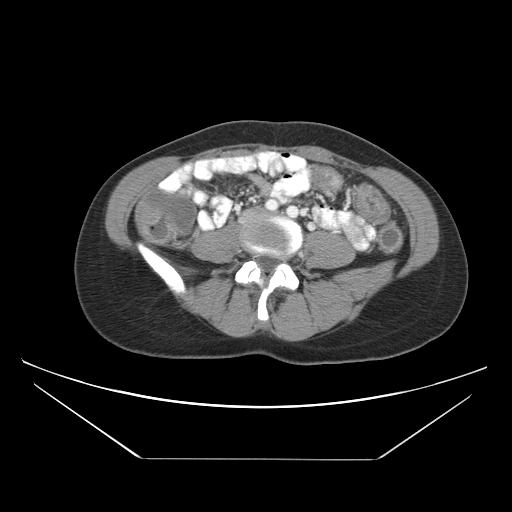 Computed tomography.
The colon tumor is at 138:205:156:233.